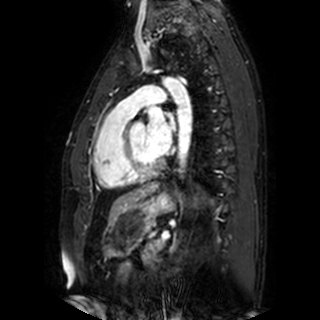
320x320 | Heart | MR
left atrium: <box>145,108,176,154</box>